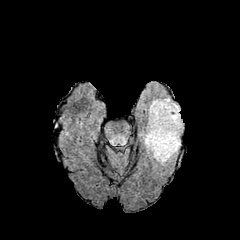
FLAIR magnetic resonance.
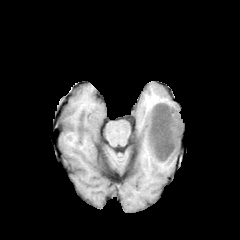
Same slice, T1-weighted magnetic resonance.
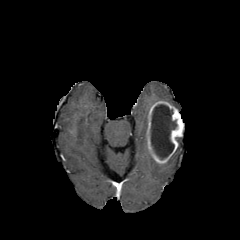
Post-contrast T1-weighted MR image of the same slice.
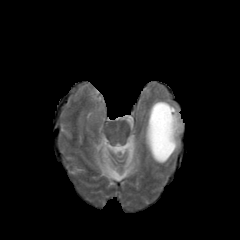
T2-weighted MR of the same slice.
240x240 | Brain
{"non-enhancing_tumor_core": ["151, 104, 176, 158"], "enhancing_tumor": ["145, 101, 183, 163"], "edema": ["147, 98, 179, 114", "142, 121, 154, 161"]}